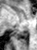

MR | 37x50
- posterior hippocampus: <box>16,29,27,39</box>